Liver. CT scan slice.

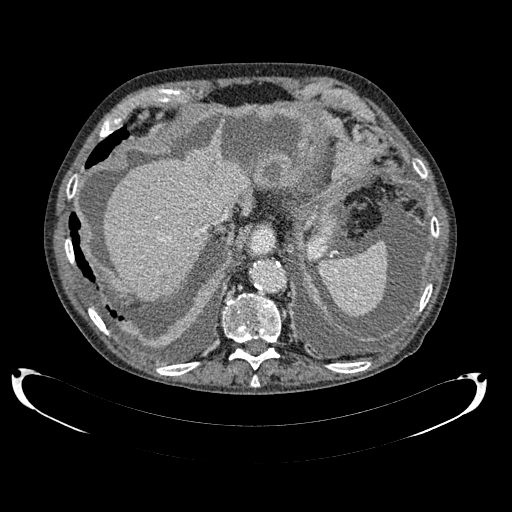

Liver — <bbox>103, 143, 248, 301</bbox>.